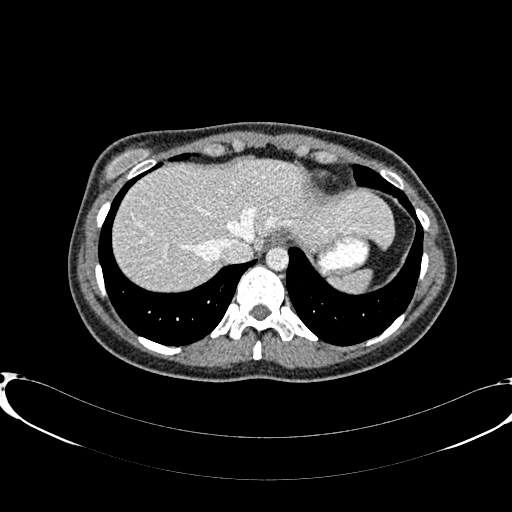
CT image. Image size 512x512. Abdomen.

Liver = [113, 159, 393, 289].